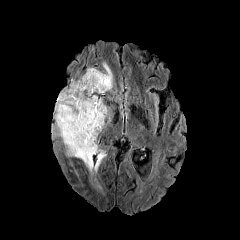
FLAIR MR image.
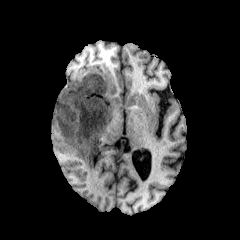
T1-weighted MR image.
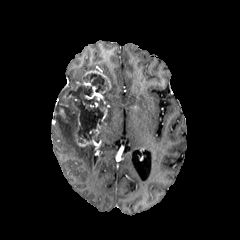
Same slice, post-contrast T1-weighted MRI.
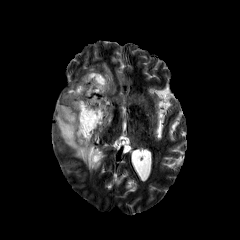
T2-weighted MRI.
Brain
non-enhancing tumor core: <bbox>54, 72, 108, 143</bbox> | edema: <bbox>52, 116, 106, 174</bbox>, <bbox>102, 63, 112, 87</bbox> | enhancing tumor: <bbox>85, 70, 111, 89</bbox>, <bbox>75, 134, 99, 147</bbox>, <bbox>85, 86, 103, 99</bbox>